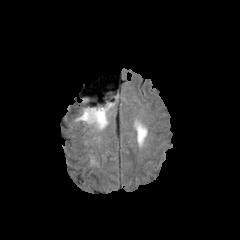
FLAIR MR.
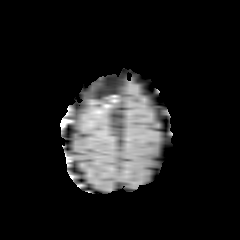
T1-weighted magnetic resonance.
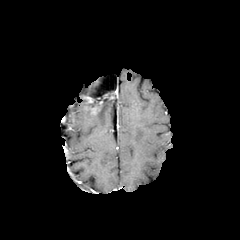
Same slice, post-contrast T1-weighted MR image.
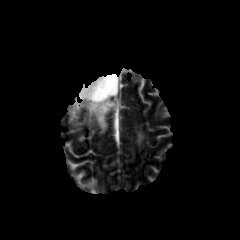
T2-weighted magnetic resonance.
Brain
* edema: box=[135, 124, 147, 145]; box=[74, 98, 117, 132]
* non-enhancing tumor core: box=[91, 104, 105, 114]